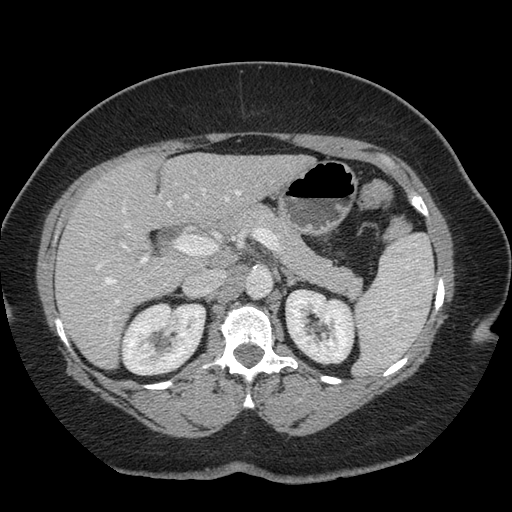
Computed tomography | Image size 512x512 | Liver

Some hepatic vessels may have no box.
<segmentation partial="true">
  <hepatic_vessel shown="15" total="16">(x1=202, y1=189, x2=205, y2=195), (x1=114, y1=300, x2=119, y2=305), (x1=236, y1=191, x2=240, y2=195), (x1=106, y1=278, x2=115, y2=284), (x1=125, y1=223, x2=129, y2=227), (x1=168, y1=202, x2=171, y2=206), (x1=184, y1=196, x2=187, y2=198), (x1=138, y1=279, x2=142, y2=284), (x1=141, y1=257, x2=146, y2=263), (x1=96, y1=262, x2=104, y2=269), (x1=122, y1=245, x2=129, y2=250), (x1=176, y1=236, x2=212, y2=254), (x1=122, y1=207, x2=126, y2=213), (x1=109, y1=318, x2=114, y2=331), (x1=225, y1=198, x2=228, y2=200)</hepatic_vessel>
</segmentation>